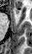

Medial temporal lobe. Magnetic resonance.

The anterior hippocampus appears at (left=14, top=8, right=19, bottom=15).